CT slice | Abdomen

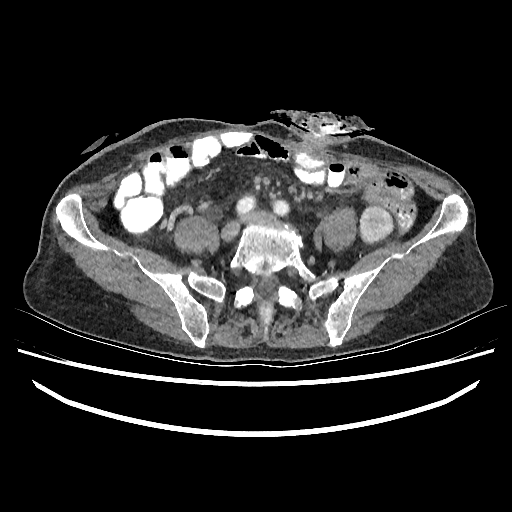 2 kidney regions are bounded by box(391, 253, 403, 258); box(360, 206, 392, 241).